Field of view 400x400 mm, Image size 512x512, CT scan slice, Slice index 501
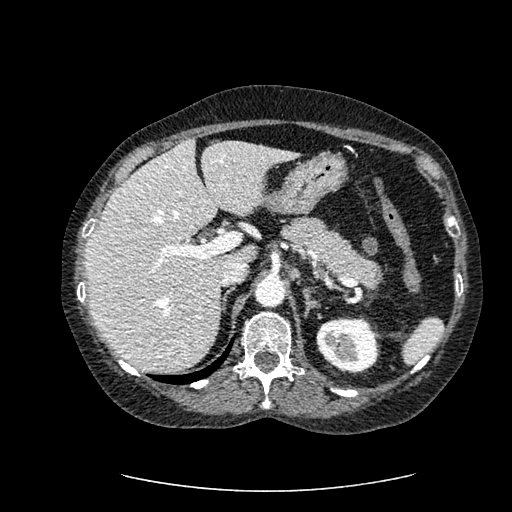

The liver is at box=[84, 138, 298, 370]. The kidney is at box=[317, 319, 377, 371].